FLAIR magnetic resonance.
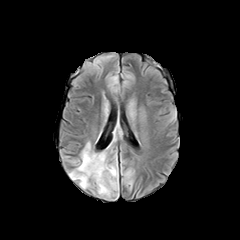
T1-weighted MR.
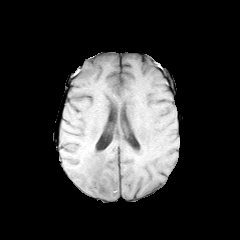
Post-contrast T1-weighted MR image.
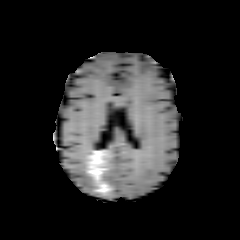
T2-weighted magnetic resonance.
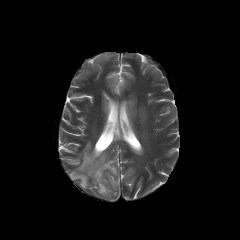
240x240
Edema: l=106, t=162, r=117, b=175; l=71, t=151, r=91, b=187.
Enhancing tumor: l=98, t=184, r=107, b=194; l=88, t=154, r=104, b=181.
Non-enhancing tumor core: l=96, t=178, r=109, b=191.